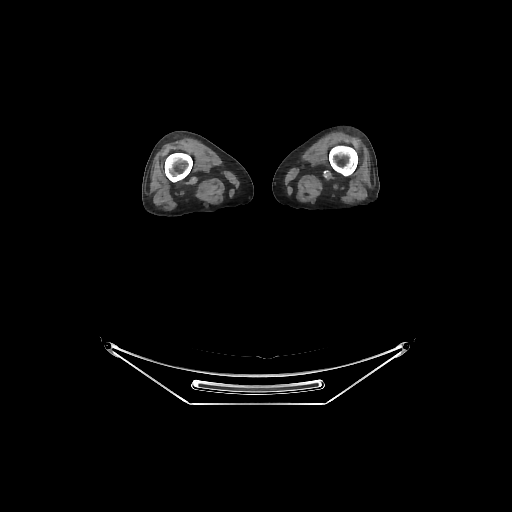
CT scan slice | 512x512
Bone: bounding box x1=165, y1=153, x2=192, y2=182; x1=329, y1=146, x2=357, y2=175.